Brain
FLAIR MRI.
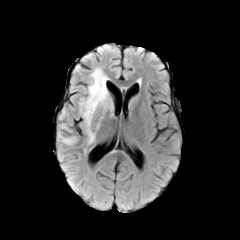
T1-weighted MR.
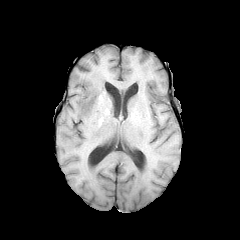
Post-contrast T1-weighted MR image.
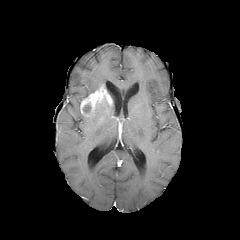
T2-weighted MR.
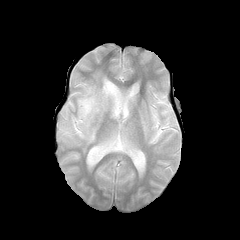
non-enhancing_tumor_core:
  - (83,105,93,115)
edema:
  - (76,67,113,144)
  - (58,110,78,146)
enhancing_tumor:
  - (80,84,110,116)